Field of view 404 mm wide, 0.70 mm slice spacing; Slice index 635; Computed tomography
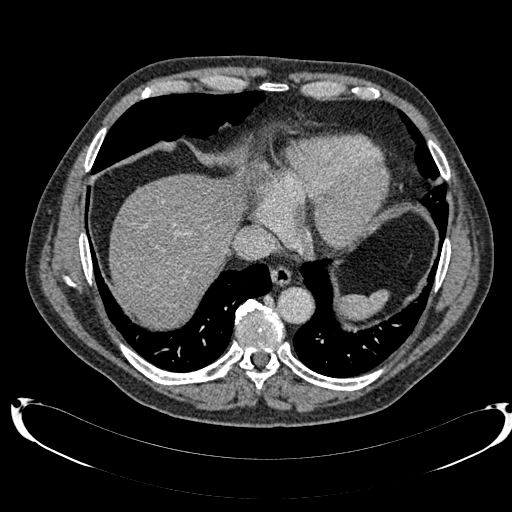 liver: {"x1": 109, "y1": 169, "x2": 253, "y2": 329}